Slice 577/689, CT image, Thorax

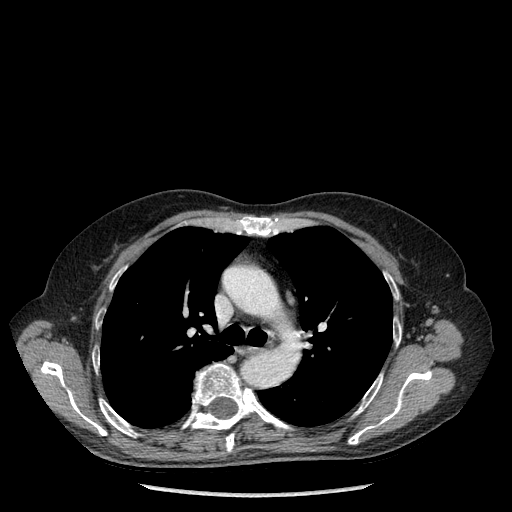 Lung — <box>100,226,266,428</box>, <box>259,226,392,426</box>.
Bone — <box>95,313,101,328</box>, <box>393,318,401,345</box>, <box>168,363,291,436</box>, <box>348,370,432,444</box>, <box>233,216,280,236</box>, <box>40,360,107,435</box>, <box>92,351,99,371</box>, <box>354,374,382,415</box>, <box>225,433,234,451</box>, <box>99,398,139,437</box>, <box>109,269,121,290</box>, <box>384,272,398,299</box>.